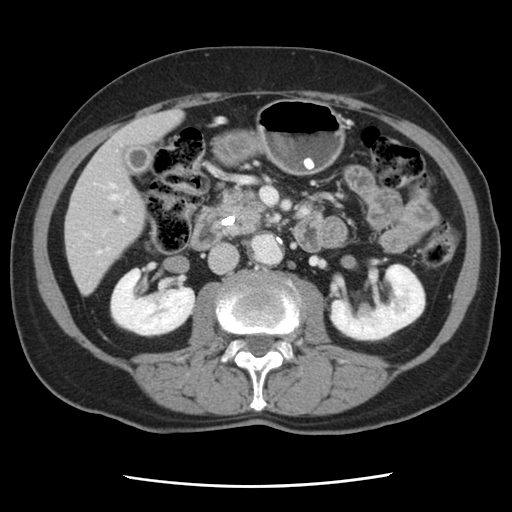
Abdomen | CT image
Pancreas = [216, 194, 234, 232].
Pancreatic tumor = [219, 189, 266, 236].